FLAIR MR.
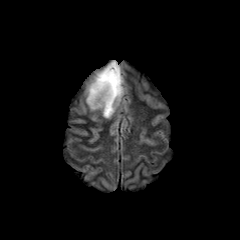
T1-weighted MRI.
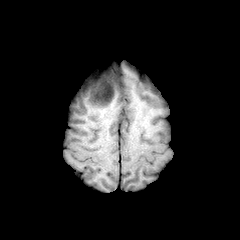
Post-contrast T1-weighted MR.
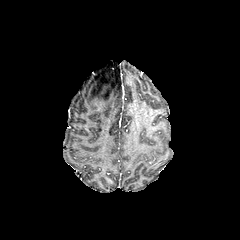
T2-weighted MR.
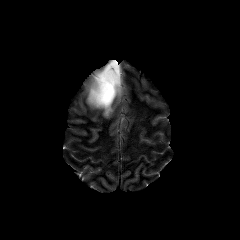
Edema — (left=85, top=60, right=123, bottom=118).
Non-enhancing tumor core — (left=95, top=84, right=112, bottom=105), (left=112, top=66, right=121, bottom=79).